Slice index 58; CT image

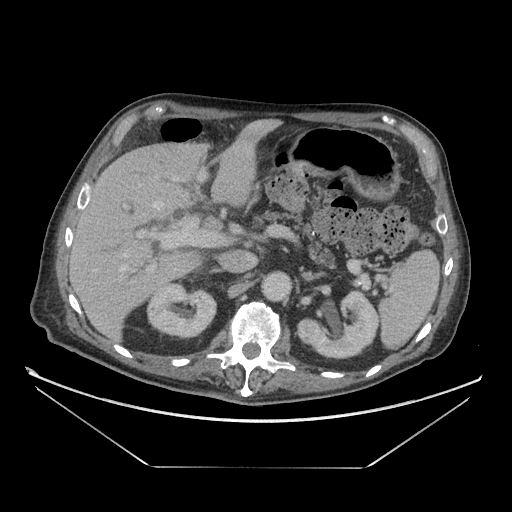
{
  "pancreas": [
    "(261,212,334,267)"
  ]
}